Slice index 105, Brain
FLAIR magnetic resonance.
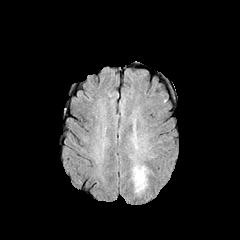
T1-weighted MR image.
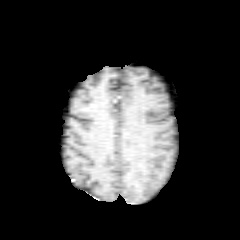
Post-contrast T1-weighted magnetic resonance.
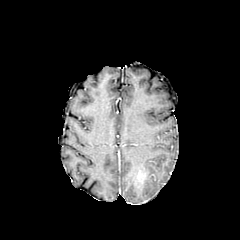
T2-weighted MRI.
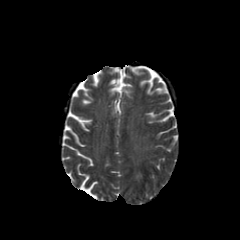
Edema: box(134, 167, 144, 186).